Computed tomography, Slice index 37 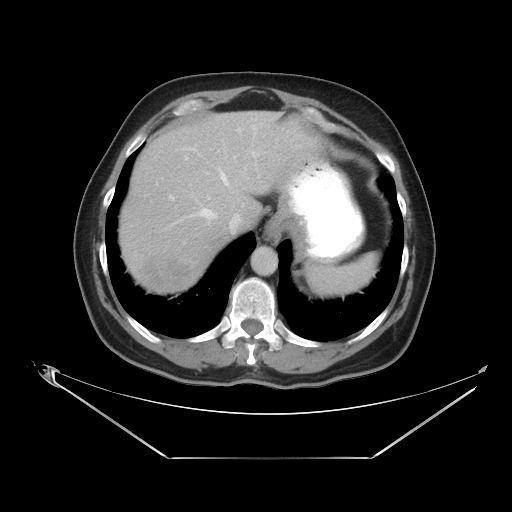

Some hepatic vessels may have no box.
Liver tumor: 134 246 201 293.
Hepatic vessel: 236 126 243 137, 252 151 254 155, 170 209 213 227, 227 155 237 162, 221 173 227 183, 246 149 249 153.